Slice index 314. CT. Field of view 407 mm wide, 1.50 mm slice spacing. Abdomen.

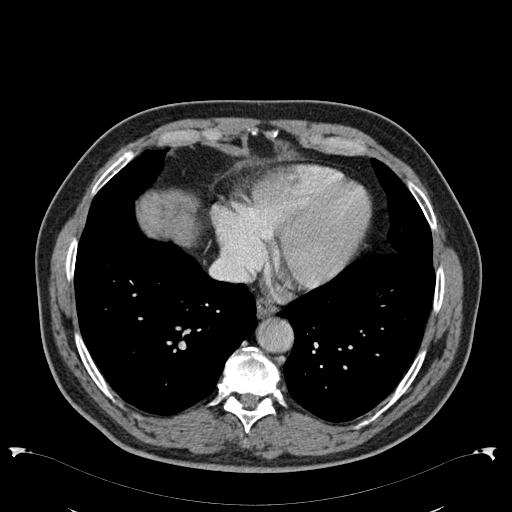
The liver appears at 140,198,187,234.